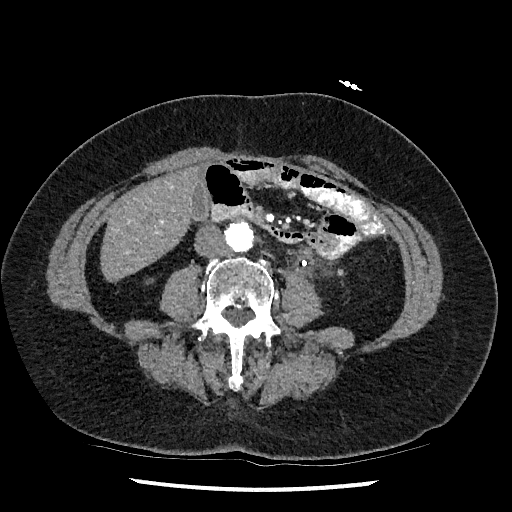 CT slice. Abdomen.

The liver appears at box(101, 165, 199, 279).